Image size 240x240; Slice 110/155; Head
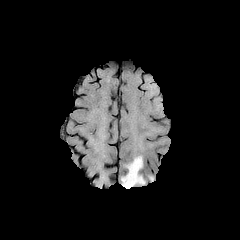
FLAIR magnetic resonance.
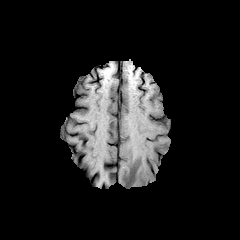
Same slice, T1-weighted MRI.
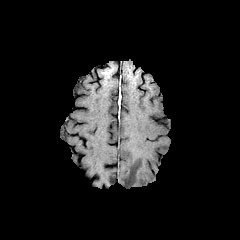
Post-contrast T1-weighted magnetic resonance of the same slice.
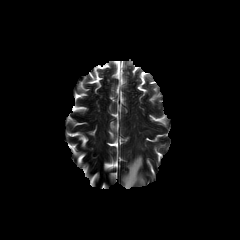
Same slice, T2-weighted MR image.
{
  "edema": [
    "rect(121, 157, 144, 188)"
  ]
}